Hippocampus, MRI slice

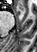
Anterior hippocampus at region(19, 7, 23, 11).